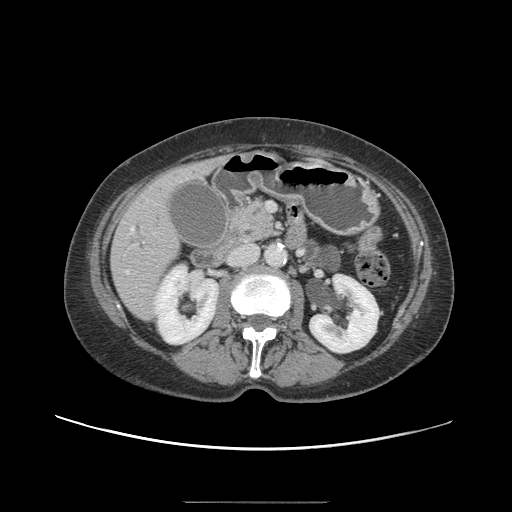
CT scan slice
The pancreatic tumor appears at bbox=[255, 213, 269, 226]. The pancreas appears at bbox=[231, 200, 275, 240].